Field of view 404x404 mm. Computed tomography.

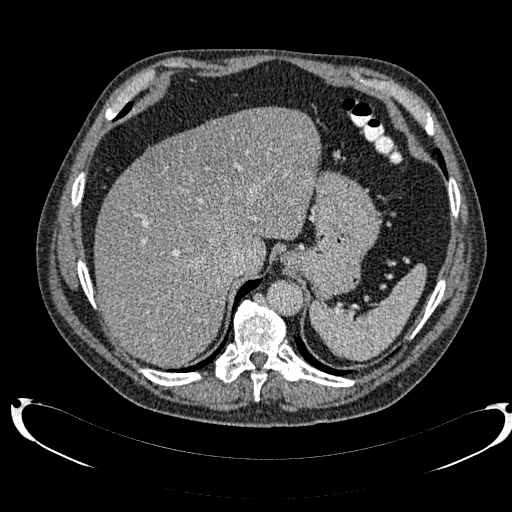
liver: x1=95 y1=108 x2=320 y2=365, x1=149 y1=137 x2=174 y2=150 | liver lesion: x1=137 y1=114 x2=267 y2=219